FLAIR magnetic resonance.
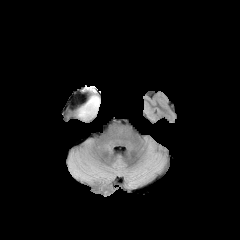
T1-weighted MRI.
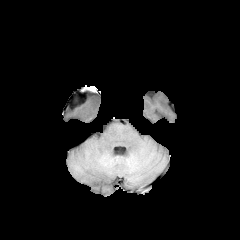
Post-contrast T1-weighted MR.
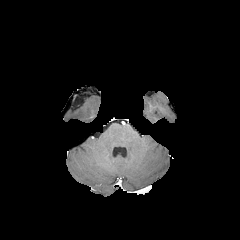
T2-weighted MR image.
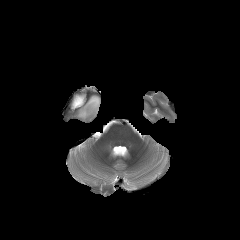
240x240
The edema is bounded by 78:95:99:119.